Slice index 87. Head.
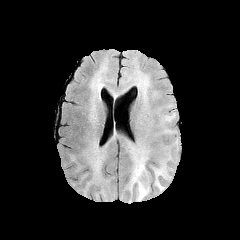
FLAIR MRI.
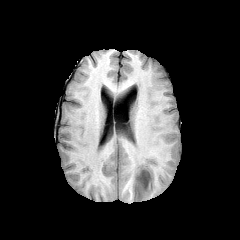
T1-weighted magnetic resonance.
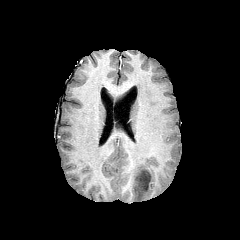
Post-contrast T1-weighted MRI.
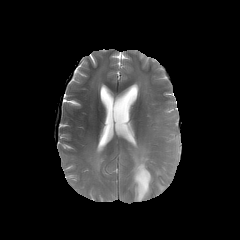
T2-weighted MR image.
non-enhancing_tumor_core:
  - (x1=134, y1=169, x2=150, y2=192)
edema:
  - (x1=136, y1=185, x2=149, y2=200)
  - (x1=128, y1=145, x2=170, y2=191)
  - (x1=84, y1=146, x2=103, y2=175)